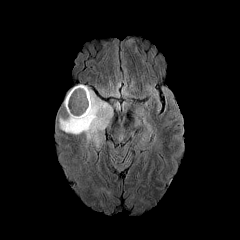
FLAIR MR image.
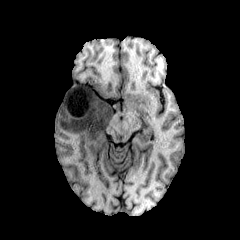
T1-weighted magnetic resonance.
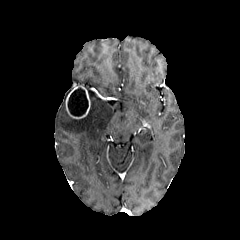
Post-contrast T1-weighted MR.
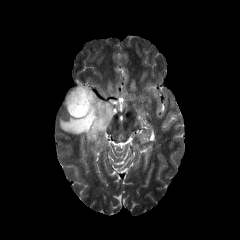
T2-weighted MR.
Non-enhancing tumor core: bounding box 68, 87, 88, 116.
Edema: bounding box 58, 90, 113, 149.
Enhancing tumor: bounding box 65, 85, 90, 119.